Slice index 0; Image size 512x512; CT image
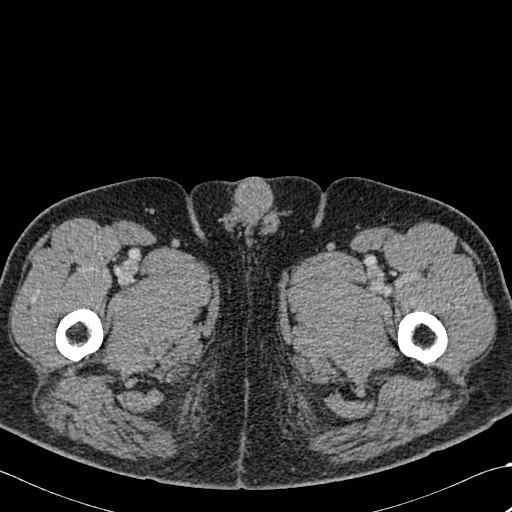

Bone: bounding box x1=55, y1=310, x2=101, y2=362; x1=397, y1=313, x2=446, y2=365.